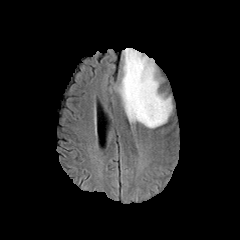
FLAIR MR.
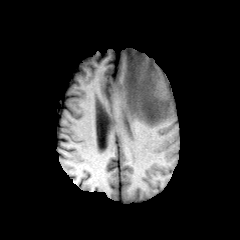
T1-weighted MRI of the same slice.
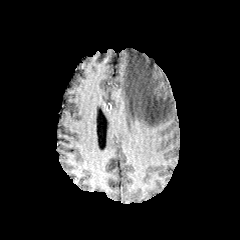
Post-contrast T1-weighted magnetic resonance.
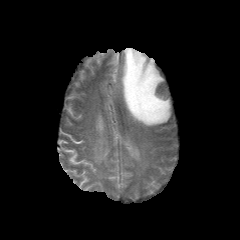
T2-weighted MR.
Brain.
edema: box=[118, 48, 171, 127]